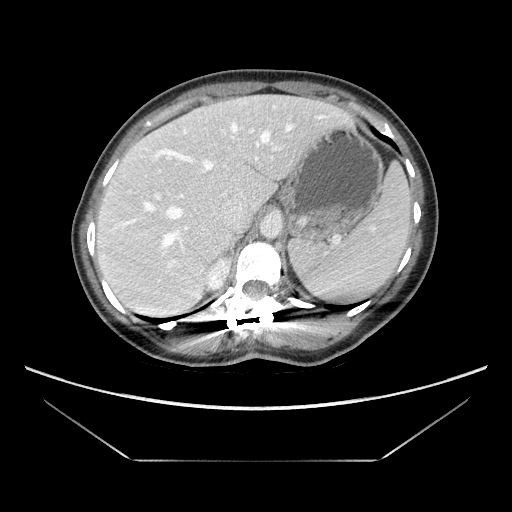 CT image | 512x512
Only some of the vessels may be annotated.
Hepatic vessel — <bbox>164, 205, 183, 219</bbox>, <bbox>175, 154, 181, 157</bbox>, <bbox>222, 200, 244, 226</bbox>, <bbox>146, 204, 152, 210</bbox>, <bbox>164, 226, 187, 245</bbox>, <bbox>204, 161, 212, 169</bbox>, <bbox>168, 152, 171, 154</bbox>, <bbox>258, 133, 268, 144</bbox>.